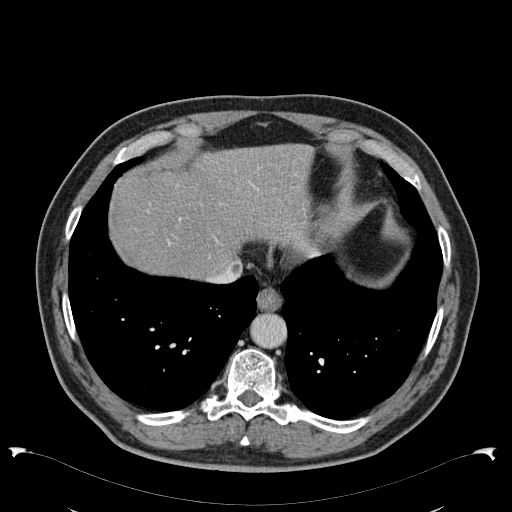

CT, Abdomen
The liver appears at rect(111, 144, 314, 277).